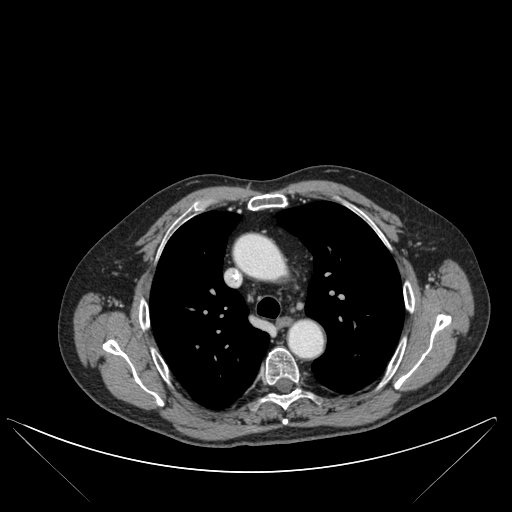
Thorax. Computed tomography. 512x512 px.

3 lung regions are bounded by left=257, top=297, right=279, bottom=317; left=150, top=211, right=269, bottom=409; left=275, top=201, right=403, bottom=393. 10 bone regions appear at left=368, top=218, right=383, bottom=240; left=139, top=299, right=149, bottom=329; left=248, top=194, right=286, bottom=210; left=262, top=388, right=312, bottom=408; left=151, top=349, right=168, bottom=380; left=395, top=314, right=451, bottom=388; left=403, top=282, right=414, bottom=311; left=382, top=339, right=405, bottom=383; left=103, top=339, right=163, bottom=405; left=264, top=348, right=299, bottom=384.